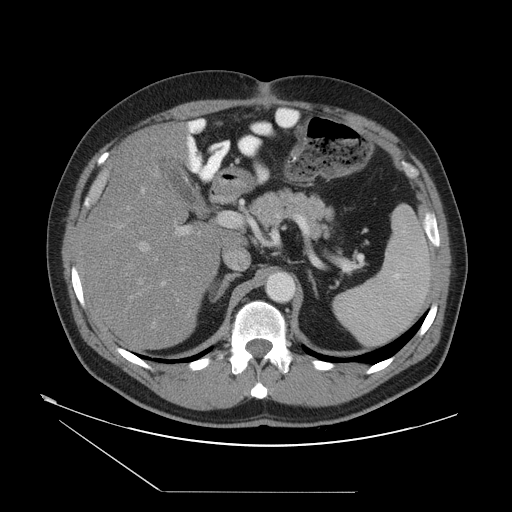

CT slice
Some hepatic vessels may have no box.
Hepatic vessel — (x1=176, y1=299, x2=178, y2=301), (x1=138, y1=242, x2=148, y2=252), (x1=185, y1=135, x2=189, y2=142), (x1=152, y1=323, x2=154, y2=327), (x1=155, y1=258, x2=156, y2=260), (x1=160, y1=282, x2=164, y2=285), (x1=198, y1=232, x2=199, y2=234), (x1=138, y1=279, x2=141, y2=283), (x1=174, y1=223, x2=191, y2=235).